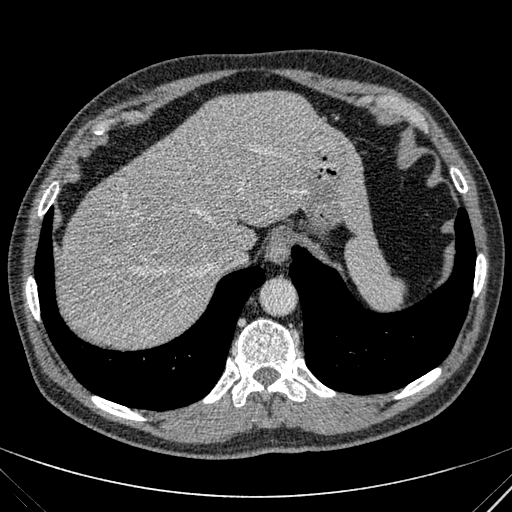
Image size 512x512; CT image
liver: 56:92:372:347